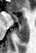 MRI slice
<segmentation>
  <anterior_hippocampus>[x1=9, y1=11, x2=19, y2=23], [x1=21, y1=17, x2=27, y2=23]</anterior_hippocampus>
  <posterior_hippocampus>[x1=15, y1=24, x2=29, y2=42]</posterior_hippocampus>
</segmentation>